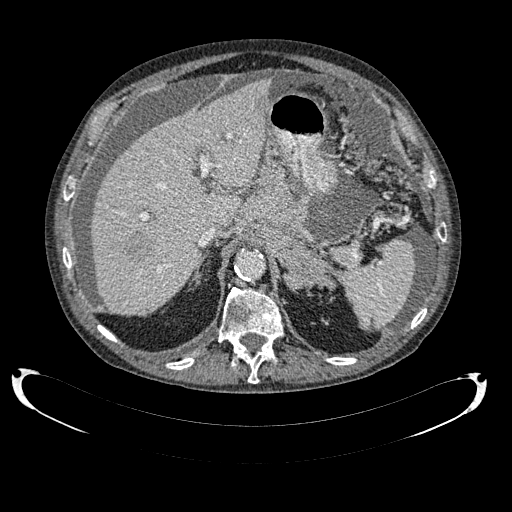
Computed tomography

Liver lesion = {"x1": 123, "y1": 234, "x2": 151, "y2": 262}.
Liver = {"x1": 91, "y1": 79, "x2": 271, "y2": 315}.